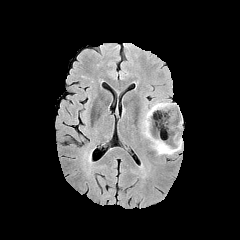
FLAIR MR.
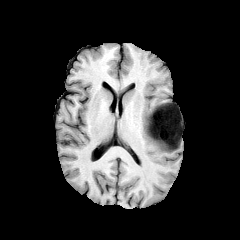
Same slice, T1-weighted MRI.
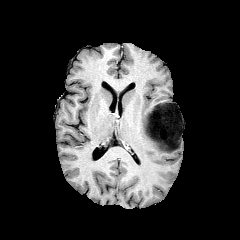
Same slice, post-contrast T1-weighted MR image.
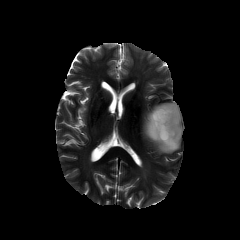
T2-weighted magnetic resonance.
Image size 240x240, Head
edema: <box>142,103,182,155</box> | non-enhancing tumor core: <box>157,104,179,150</box>